MRI slice. 35x47 px. 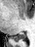
The posterior hippocampus is at bbox(11, 32, 25, 41).